CT scan slice, Slice index 10, Liver

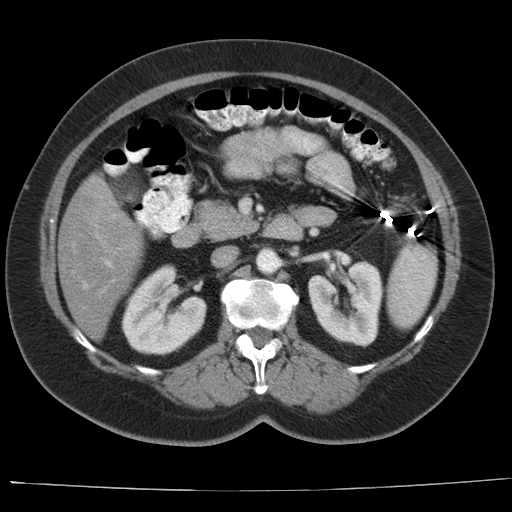 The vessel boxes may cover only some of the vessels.
Hepatic vessel — 106, 262, 111, 265; 82, 283, 86, 288.
Liver tumor — 97, 206, 135, 245; 82, 191, 99, 208.